CT image | Slice 62 of 299 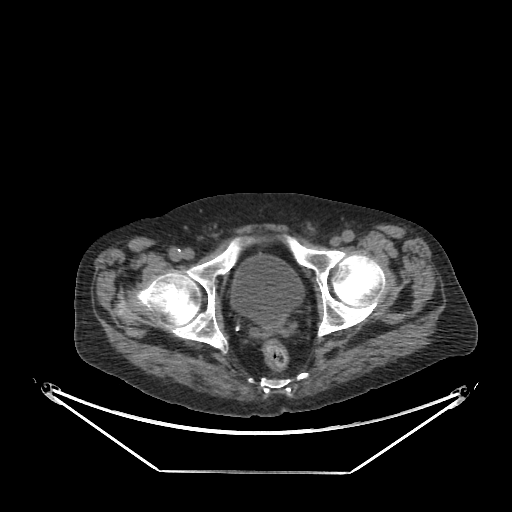 Urinary bladder = (230, 252, 304, 341).